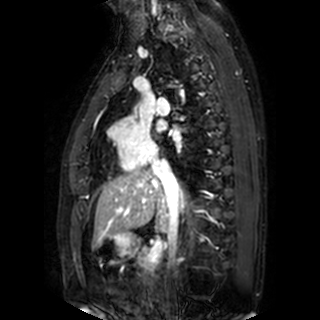

Heart. Magnetic resonance.
{
  "left_atrium": [
    "x1=173, y1=133, x2=181, y2=141",
    "x1=156, y1=120, x2=166, y2=131"
  ]
}